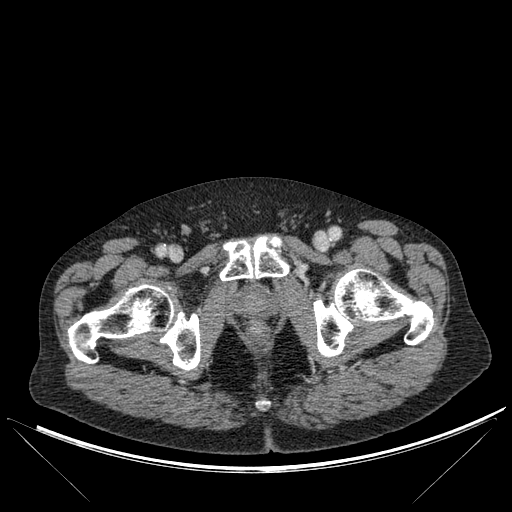 CT scan slice; 512x512

bone: [x1=68, y1=284, x2=200, y2=370], [x1=220, y1=236, x2=289, y2=280], [x1=314, y1=269, x2=433, y2=356]